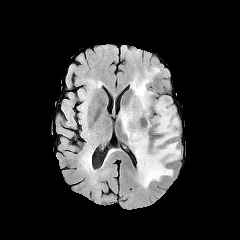
FLAIR MRI.
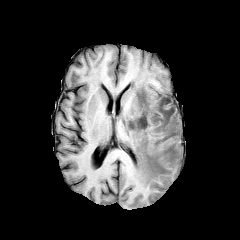
T1-weighted MRI of the same slice.
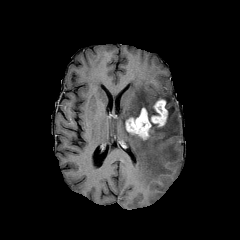
Post-contrast T1-weighted MR of the same slice.
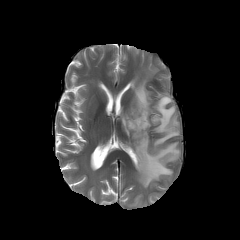
T2-weighted MR of the same slice.
Brain
Enhancing tumor: [125, 108, 150, 139], [151, 99, 167, 126].
Edema: [161, 96, 174, 107], [119, 68, 180, 188].
Non-enhancing tumor core: [148, 108, 173, 129], [126, 104, 145, 119].